Image size 512x512; Abdomen; CT 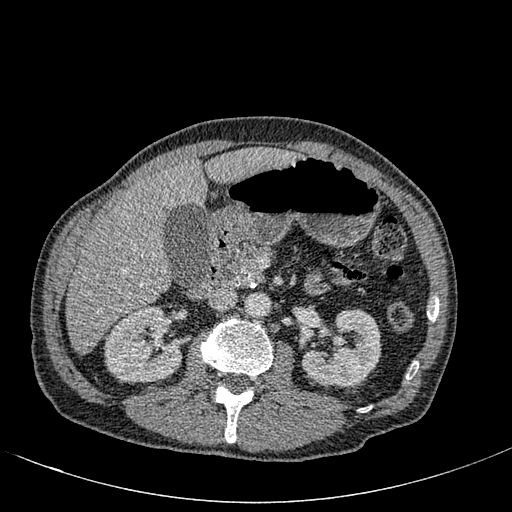 Liver — box(204, 147, 301, 183); box(67, 160, 207, 353).
Kidney — box(104, 307, 181, 381); box(300, 308, 380, 386).